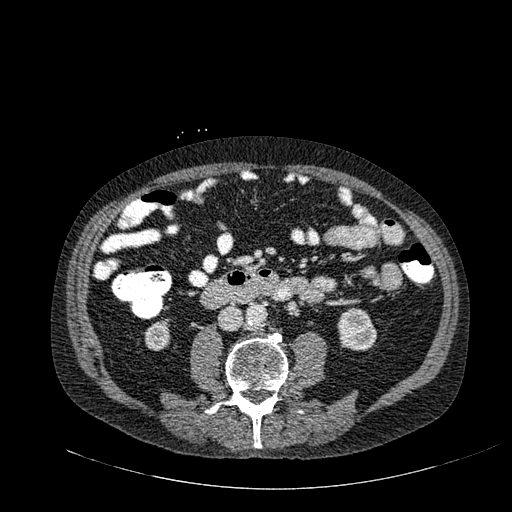
Abdomen. CT scan slice.

2 kidney regions are located at rect(337, 308, 376, 350); rect(145, 319, 170, 350).